Hippocampus. MRI slice. Image size 38x50.
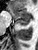

<segmentation>
  <posterior_hippocampus>x1=16 y1=20 x2=30 y2=26</posterior_hippocampus>
  <anterior_hippocampus>x1=7 y1=7 x2=30 y2=19</anterior_hippocampus>
</segmentation>